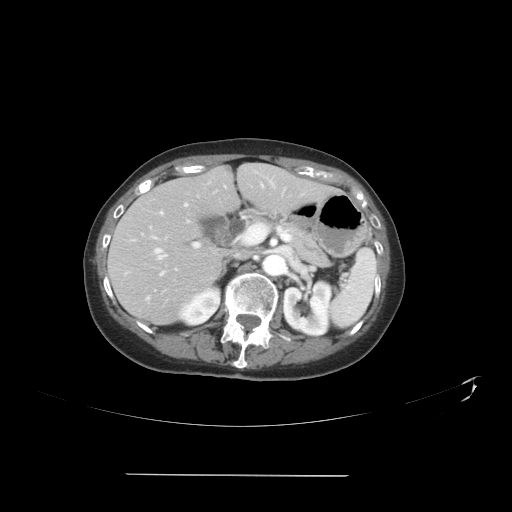

512x512 | Liver | CT image
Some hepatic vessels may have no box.
Hepatic vessel at {"x1": 152, "y1": 236, "x2": 156, "y2": 238}, {"x1": 160, "y1": 271, "x2": 163, "y2": 275}, {"x1": 141, "y1": 233, "x2": 143, "y2": 235}, {"x1": 193, "y1": 242, "x2": 199, "y2": 247}, {"x1": 184, "y1": 203, "x2": 187, "y2": 206}, {"x1": 160, "y1": 211, "x2": 163, "y2": 214}, {"x1": 186, "y1": 220, "x2": 189, "y2": 222}, {"x1": 214, "y1": 191, "x2": 216, "y2": 192}, {"x1": 260, "y1": 183, "x2": 263, "y2": 187}, {"x1": 283, "y1": 189, "x2": 284, "y2": 191}, {"x1": 155, "y1": 248, "x2": 166, "y2": 259}, {"x1": 268, "y1": 179, "x2": 273, "y2": 186}.